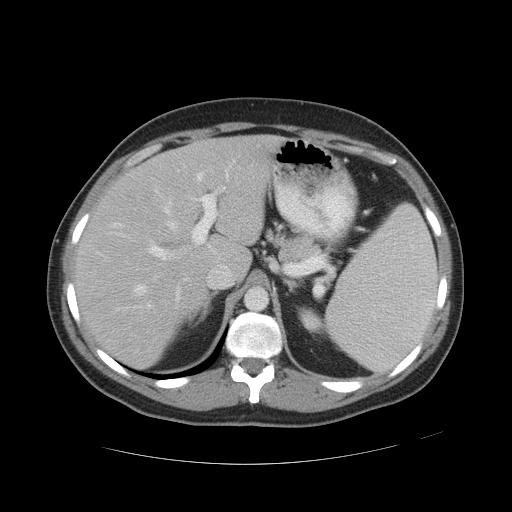
512x512 px, Liver, CT scan slice

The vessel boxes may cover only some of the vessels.
The liver tumor lies within bbox=[127, 192, 133, 202]. 11 hepatic vessel regions appear at bbox=[223, 187, 225, 189]; bbox=[134, 285, 145, 294]; bbox=[225, 160, 234, 180]; bbox=[147, 304, 150, 307]; bbox=[149, 240, 171, 259]; bbox=[167, 222, 177, 228]; bbox=[192, 195, 217, 243]; bbox=[183, 246, 185, 249]; bbox=[197, 172, 203, 180]; bbox=[175, 288, 180, 301]; bbox=[238, 166, 240, 168].